Slice index 53 | Brain | Field of view 240 mm wide, 1.00 mm slice spacing
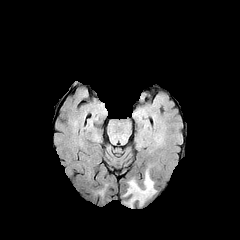
FLAIR MR image.
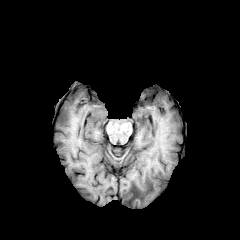
T1-weighted MR of the same slice.
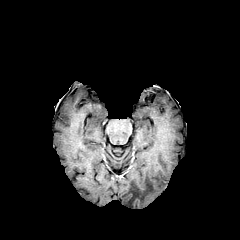
Same slice, post-contrast T1-weighted magnetic resonance.
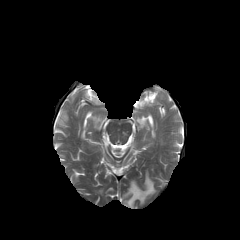
T2-weighted MR of the same slice.
edema:
  - <box>124,171,156,207</box>